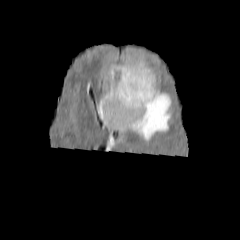
FLAIR MR image.
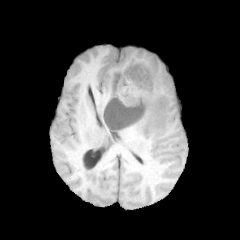
T1-weighted MRI.
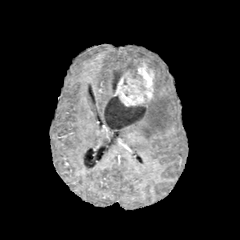
Post-contrast T1-weighted MR of the same slice.
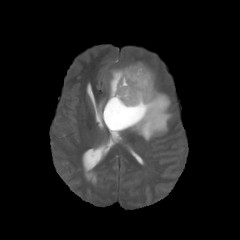
Same slice, T2-weighted MR image.
The non-enhancing tumor core is located at {"x1": 104, "y1": 64, "x2": 148, "y2": 129}. The enhancing tumor is bounded by {"x1": 115, "y1": 63, "x2": 154, "y2": 105}. 3 edema regions are located at {"x1": 107, "y1": 78, "x2": 113, "y2": 98}, {"x1": 98, "y1": 99, "x2": 107, "y2": 124}, {"x1": 107, "y1": 85, "x2": 172, "y2": 139}.